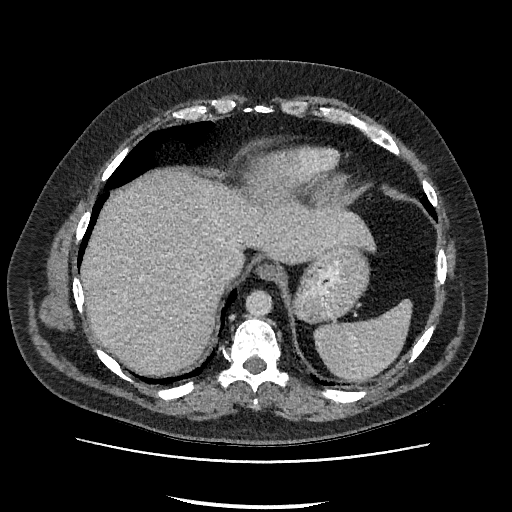
Computed tomography; Abdomen; 512x512
liver: (x1=83, y1=173, x2=375, y2=373)